Image size 240x240; Field of view 240 mm wide, 1.00 mm slice spacing; Slice 122/155
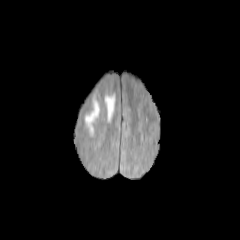
FLAIR MRI.
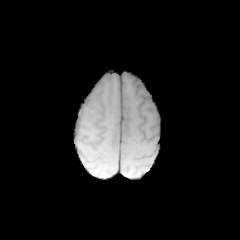
T1-weighted MR image.
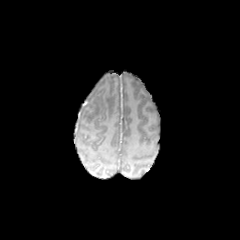
Post-contrast T1-weighted MR of the same slice.
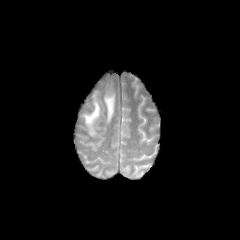
T2-weighted MRI.
Segmented structures:
• edema: bbox=[104, 92, 114, 122]; bbox=[82, 96, 100, 136]